CT scan slice. 512x512. Field of view 472 mm wide, 4.00 mm slice spacing.
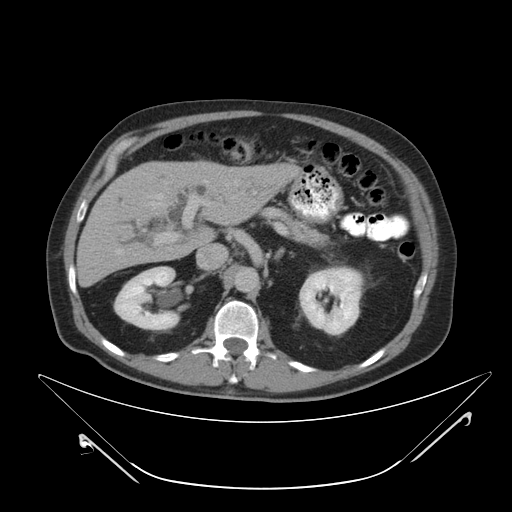
The pancreas is bounded by (282,214,326,247).